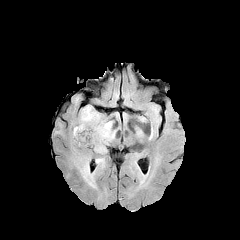
FLAIR MR.
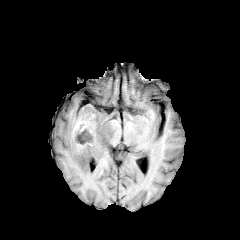
T1-weighted MRI.
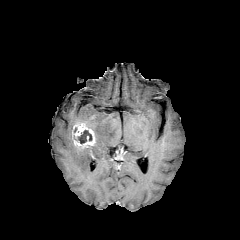
Post-contrast T1-weighted MRI of the same slice.
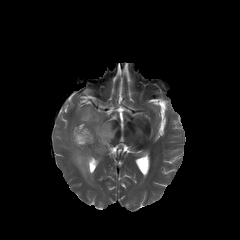
T2-weighted MR.
240x240
Segmented structures:
* enhancing tumor: 71, 122, 95, 148
* edema: 74, 153, 104, 188; 79, 105, 117, 154
* non-enhancing tumor core: 79, 130, 91, 143